Image width 240 mm
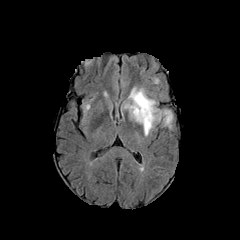
FLAIR MR image.
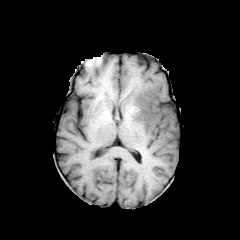
T1-weighted MRI of the same slice.
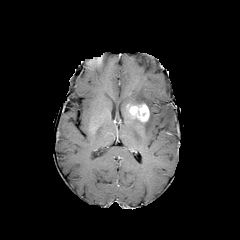
Post-contrast T1-weighted magnetic resonance.
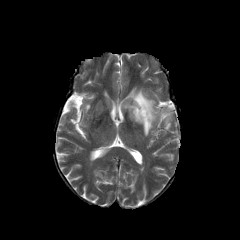
Same slice, T2-weighted MR image.
Edema: rect(129, 88, 172, 135).
Enhancing tumor: rect(129, 104, 149, 122).